Field of view 240x240 mm | Slice 84/155 | Head | Image size 240x240
FLAIR magnetic resonance.
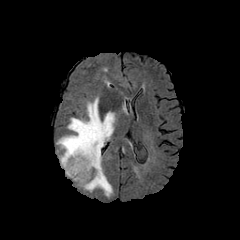
T1-weighted MR.
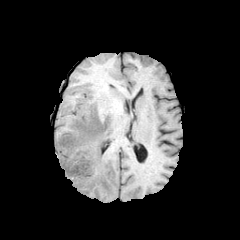
Post-contrast T1-weighted MR image.
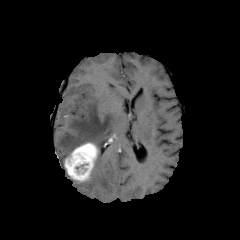
T2-weighted MR image.
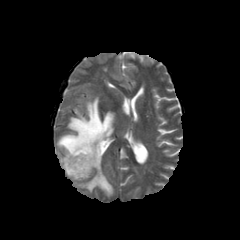
Edema: bounding box box(57, 97, 115, 196).
Enhancing tumor: bounding box box(63, 143, 98, 183).